CT scan slice; Slice 43 of 80
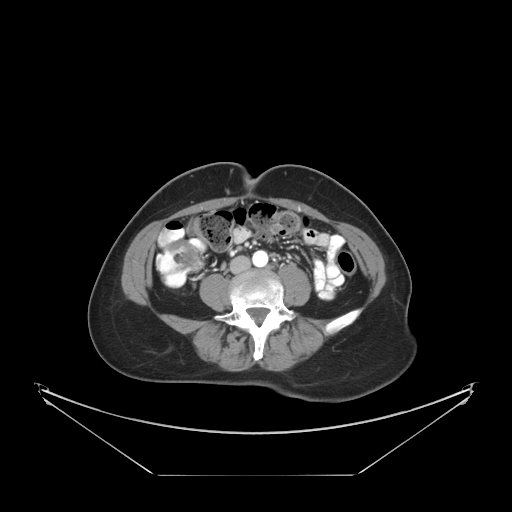
colon_tumor:
  - (left=166, top=240, right=199, bottom=271)